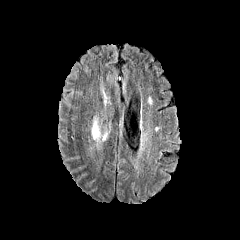
FLAIR MRI.
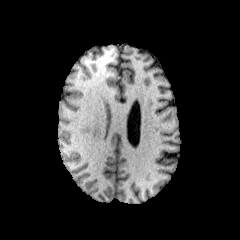
T1-weighted magnetic resonance.
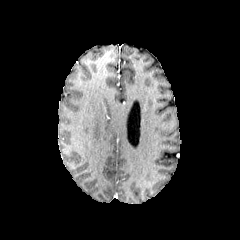
Post-contrast T1-weighted MRI of the same slice.
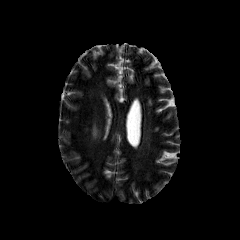
Same slice, T2-weighted MRI.
240x240, Head
The edema is bounded by (left=92, top=122, right=98, bottom=139).